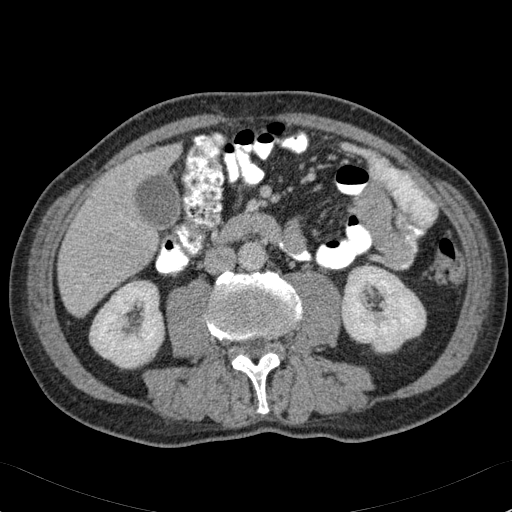 Liver. Computed tomography. 512x512 px.
liver:
  - [59,147,176,314]
kidney:
  - [342,266,425,351]
  - [90,281,163,367]